Head.
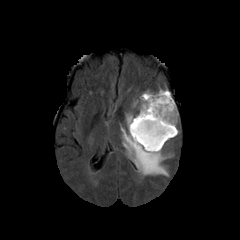
FLAIR MR image.
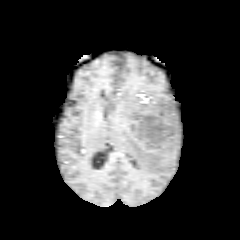
Same slice, T1-weighted MR image.
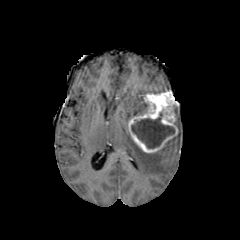
Same slice, post-contrast T1-weighted MR image.
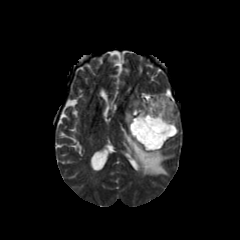
Same slice, T2-weighted MR image.
{
  "enhancing_tumor": [
    "(127,89,178,153)"
  ],
  "non-enhancing_tumor_core": [
    "(131,117,175,148)"
  ],
  "edema": [
    "(135,96,146,115)",
    "(121,127,171,176)"
  ]
}